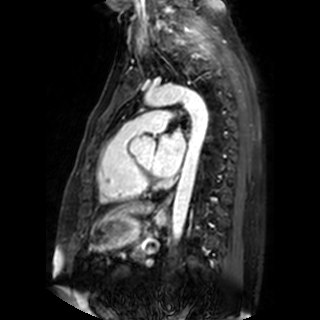

320x320 px, Cardiac, MR image
<segmentation>
  <left_atrium>x1=153 y1=130 x2=185 y2=176</left_atrium>
</segmentation>